FLAIR MR.
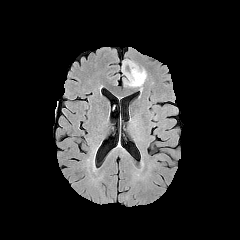
T1-weighted MRI.
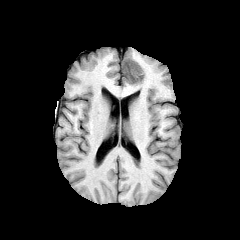
Post-contrast T1-weighted magnetic resonance.
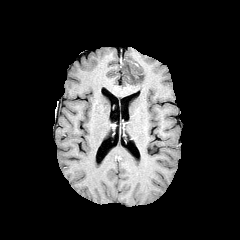
T2-weighted MRI.
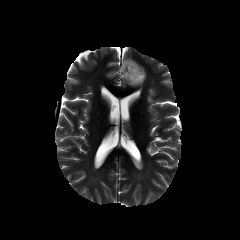
Brain.
Non-enhancing tumor core: bbox=[124, 60, 143, 80].
Edema: bbox=[121, 59, 146, 91].